FLAIR magnetic resonance.
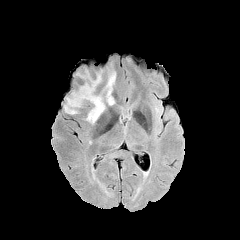
T1-weighted magnetic resonance.
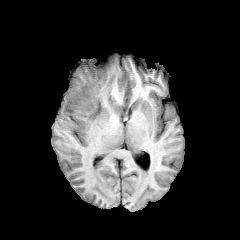
Post-contrast T1-weighted MRI.
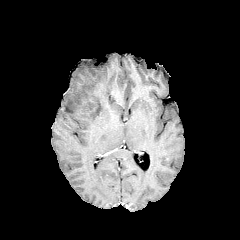
T2-weighted magnetic resonance.
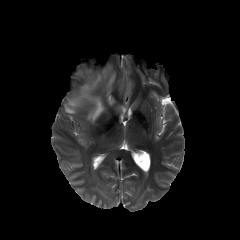
Brain | Image size 240x240
The edema is at 64 66 116 124.